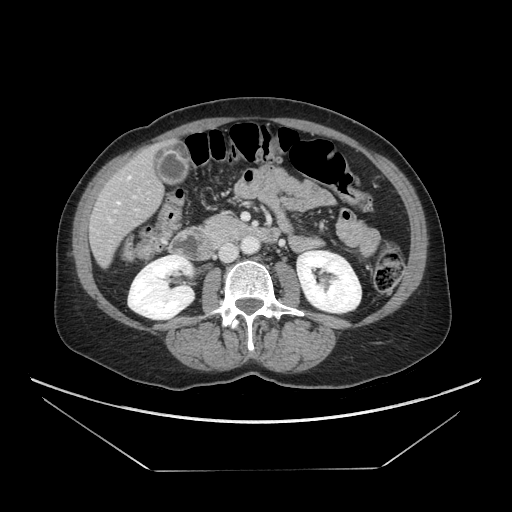
CT image, Image size 512x512

The pancreas is at l=204, t=214, r=252, b=244.